Field of view 399x399 mm, Slice 81 of 105, Liver, CT image

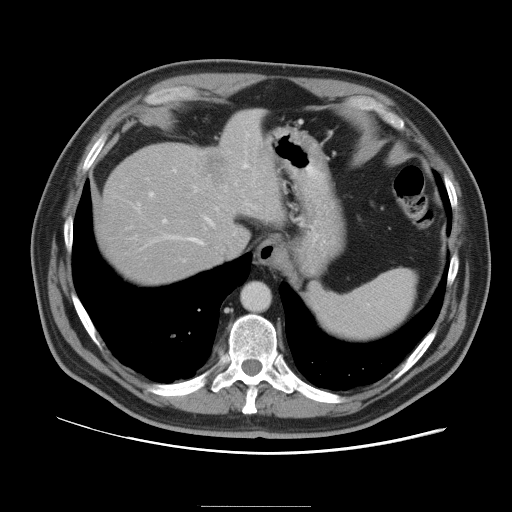 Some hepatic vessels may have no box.
<segmentation partial="true">
  <hepatic_vessel shown="15" total="21">region(205, 217, 213, 226); region(256, 191, 261, 194); region(165, 235, 203, 244); region(134, 202, 139, 211); region(243, 163, 248, 167); region(194, 186, 197, 191); region(235, 181, 237, 185); region(222, 185, 227, 187); region(216, 208, 218, 211); region(244, 151, 246, 154); region(131, 236, 136, 239); region(172, 169, 176, 172); region(147, 240, 154, 244); region(163, 219, 166, 222); region(150, 192, 153, 196)</hepatic_vessel>
  <liver_tumor>region(205, 152, 227, 183)</liver_tumor>
</segmentation>